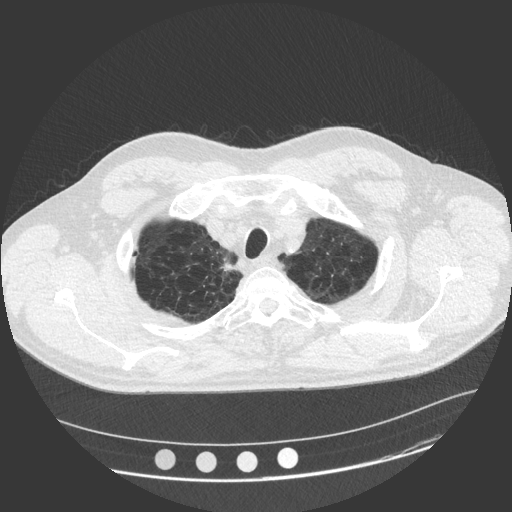
512x512, Chest, CT scan slice
lung tumor: box(219, 258, 238, 270)